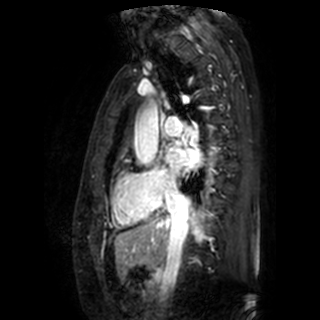
MRI slice
left atrium: 166:147:199:175